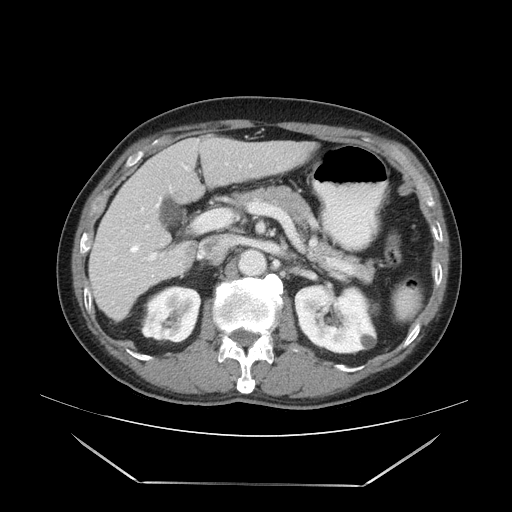
CT image. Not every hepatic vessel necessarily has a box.
hepatic_vessel:
  - (199, 254, 203, 257)
  - (249, 164, 251, 166)
  - (225, 163, 227, 165)
  - (239, 165, 240, 166)
  - (142, 254, 154, 260)
liver_tumor:
  - (179, 242, 197, 273)